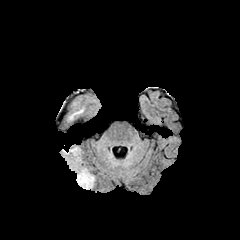
FLAIR MRI.
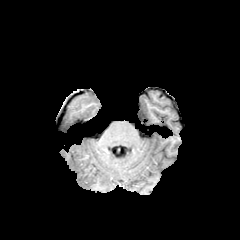
T1-weighted magnetic resonance.
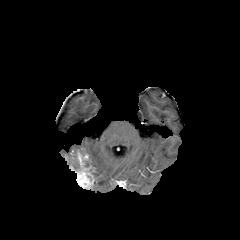
Post-contrast T1-weighted MRI.
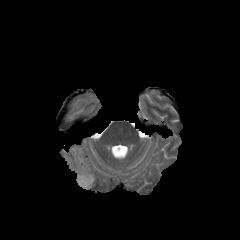
T2-weighted magnetic resonance.
Head, 240x240 px
{"enhancing_tumor": ["75,155,94,189"]}